CT; Slice 385 of 751; Liver

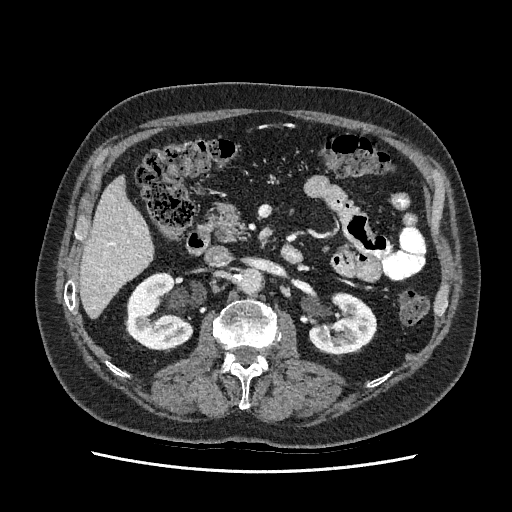
<segmentation>
  <liver>(x1=80, y1=176, x2=153, y2=317)</liver>
  <kidney>(x1=310, y1=294, x2=375, y2=353), (x1=128, y1=274, x2=191, y2=348)</kidney>
</segmentation>